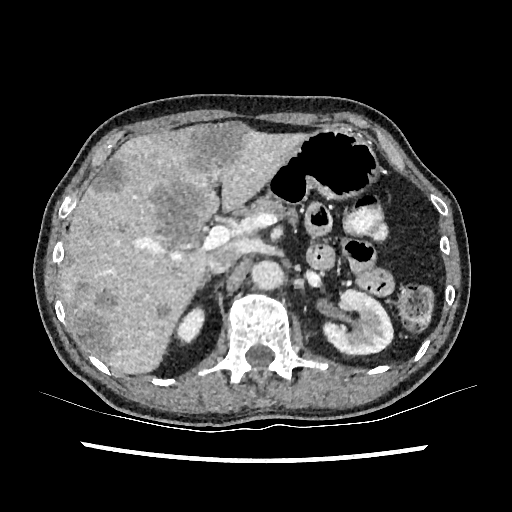

512x512 px; CT scan slice
Kidney at l=324, t=290, r=394, b=358; l=178, t=310, r=203, b=340.
Liver at l=62, t=130, r=306, b=372.
Liver lesion at l=157, t=304, r=170, b=317; l=153, t=183, r=200, b=243; l=63, t=253, r=74, b=266; l=71, t=313, r=110, b=355; l=94, t=157, r=125, b=191; l=94, t=290, r=117, b=310; l=178, t=123, r=249, b=169; l=76, t=281, r=89, b=293.